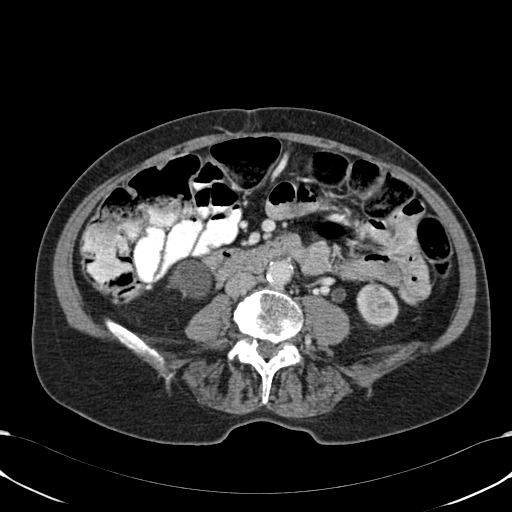
CT slice

* kidney: l=357, t=284, r=397, b=325